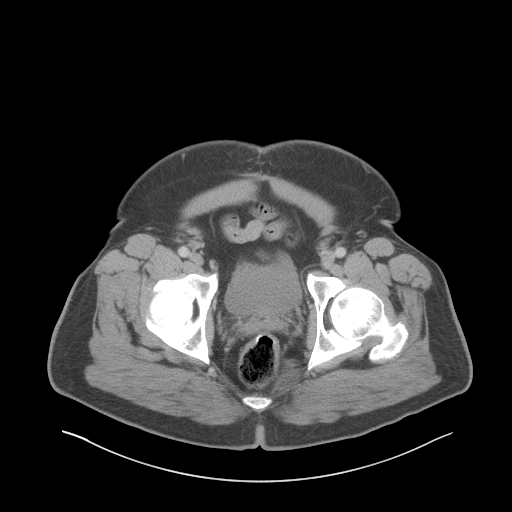
Pelvis; CT image
Urinary bladder — 225:263:299:313.